Image size 512x512, CT scan slice

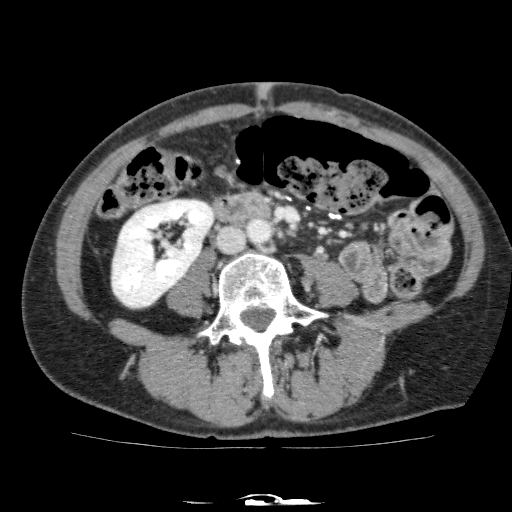

The kidney is located at <bbox>112, 200, 212, 306</bbox>.